FLAIR MR.
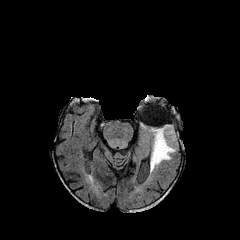
T1-weighted MR.
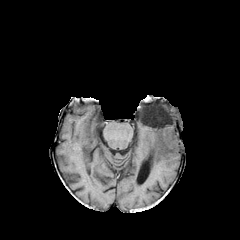
Post-contrast T1-weighted MR.
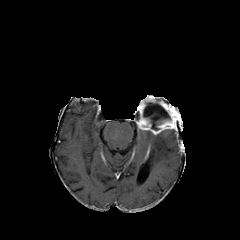
T2-weighted magnetic resonance.
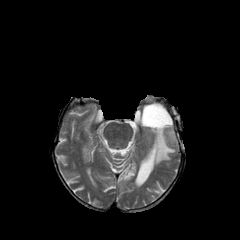
Head; Image size 240x240
Edema = box(144, 131, 178, 173).
Enhancing tumor = box(140, 121, 173, 133).
Non-enhancing tumor core = box(136, 98, 179, 137).